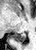
MR image
The posterior hippocampus is located at (11,33,25,42).